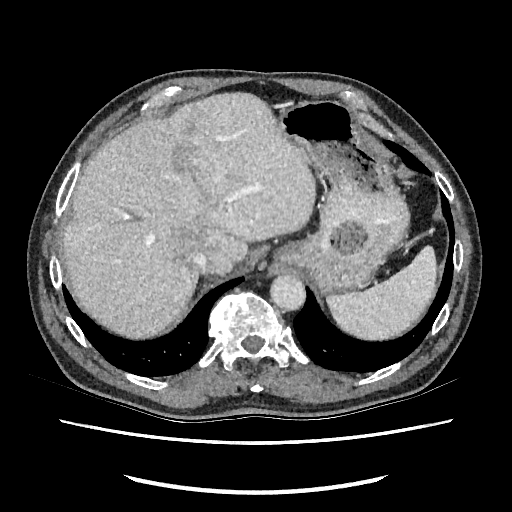 Abdomen | CT image

Liver lesion: x1=188 y1=121 x2=195 y2=132, x1=172 y1=146 x2=194 y2=171, x1=173 y1=229 x2=202 y2=267.
Liver: x1=62 y1=94 x2=314 y2=335.